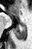 Hippocampus. MR.
posterior hippocampus: region(14, 25, 26, 39)